Head
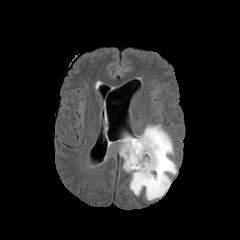
FLAIR magnetic resonance.
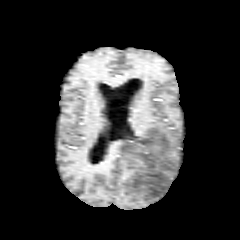
T1-weighted MR image.
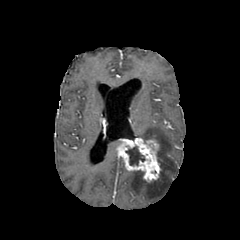
Post-contrast T1-weighted MR image.
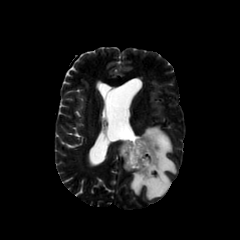
Same slice, T2-weighted MRI.
The enhancing tumor is at (left=117, top=136, right=160, bottom=182). The edema is at (left=123, top=125, right=176, bottom=201). 2 non-enhancing tumor core regions appear at (left=138, top=157, right=161, bottom=184), (left=126, top=147, right=144, bottom=165).